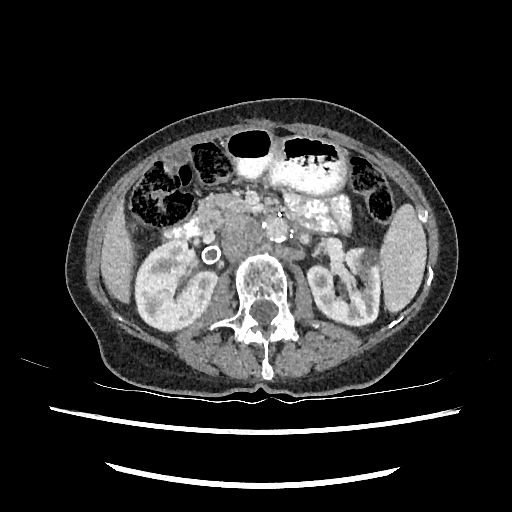 CT slice
{
  "liver": [
    "bbox(101, 203, 132, 302)"
  ],
  "kidney": [
    "bbox(308, 248, 380, 325)",
    "bbox(136, 239, 216, 330)"
  ]
}